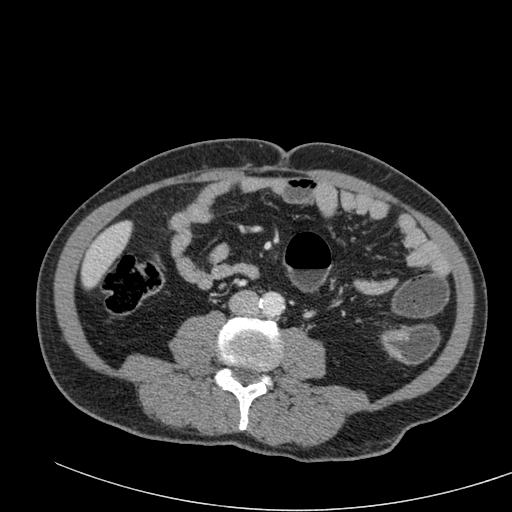

CT image; Liver

Liver: <bbox>82, 221, 130, 286</bbox>.